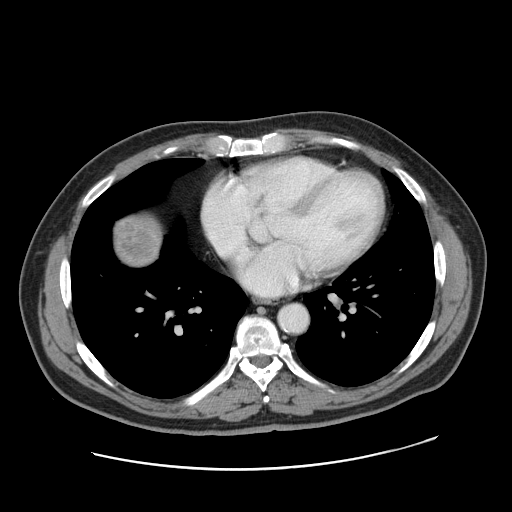
512x512 px, CT scan slice
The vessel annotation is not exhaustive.
The liver tumor is located at 116:217:160:264.